Field of view 335x335 mm. Slice 71 of 565. Lower abdomen. Computed tomography. 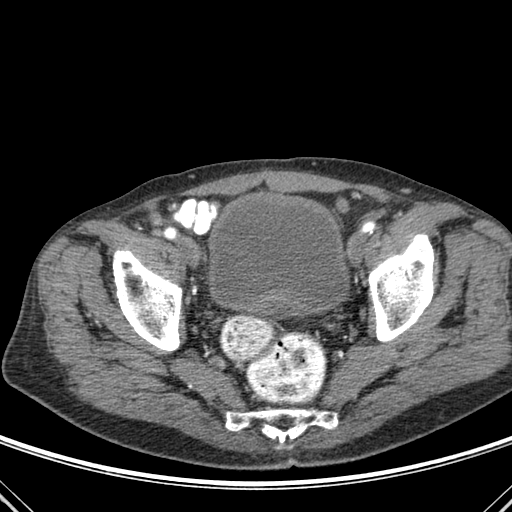 bone: bbox(113, 250, 181, 351); bbox(225, 409, 337, 445); bbox(368, 234, 434, 341) | urinary bladder: bbox(205, 196, 350, 314)